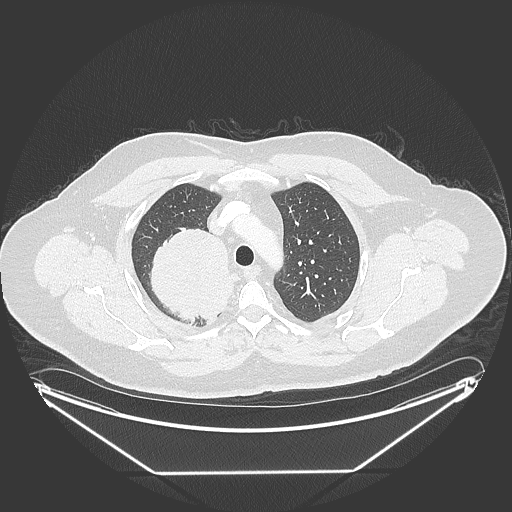

CT scan slice. Image size 512x512.

The lung tumor is located at [x1=147, y1=226, x2=233, y2=327].